Image width 402 mm | Slice index 111 | CT image | 512x512 | Abdomen 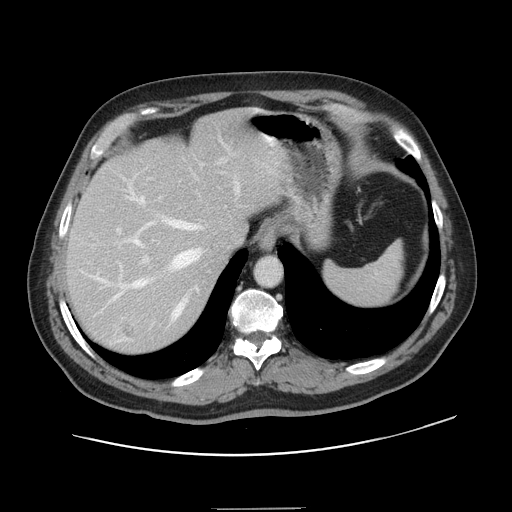
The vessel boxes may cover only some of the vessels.
14 hepatic vessel regions are located at region(172, 298, 187, 318); region(172, 249, 201, 268); region(128, 184, 144, 202); region(112, 290, 122, 300); region(143, 222, 152, 227); region(195, 287, 197, 289); region(143, 257, 147, 262); region(93, 275, 103, 280); region(235, 183, 238, 192); region(168, 220, 199, 229); region(125, 280, 145, 287); region(132, 236, 140, 244); region(119, 263, 121, 267); region(117, 228, 120, 233). The liver tumor is at region(122, 324, 137, 338).